CT scan slice

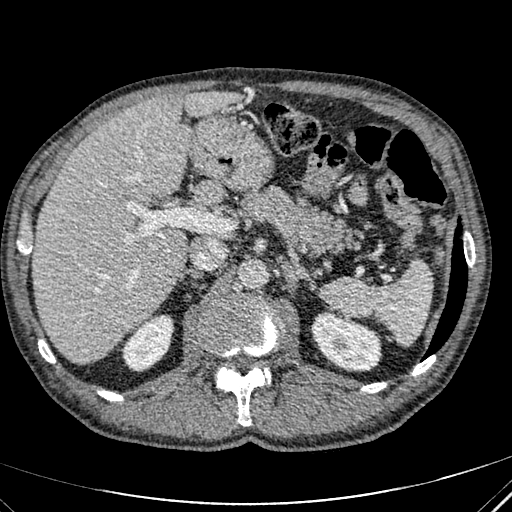

2 kidney regions are located at bbox(313, 314, 379, 369); bbox(124, 316, 171, 369). 2 liver regions are bounded by bbox(33, 91, 242, 362); bbox(195, 182, 221, 203). The hepatic lesion is at bbox(157, 95, 179, 108).